CT. Slice 14 of 54.
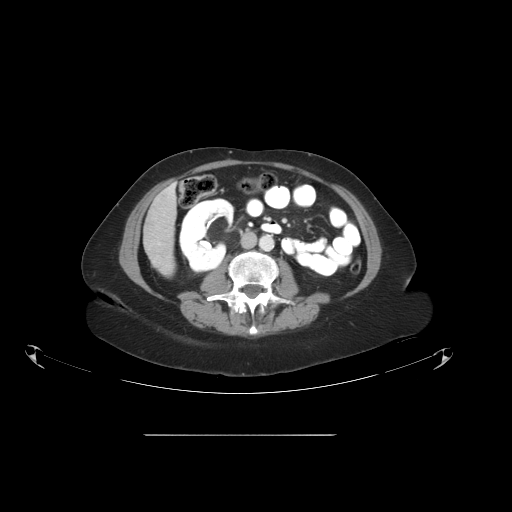

colon_tumor:
  - {"x1": 177, "y1": 179, "x2": 184, "y2": 202}